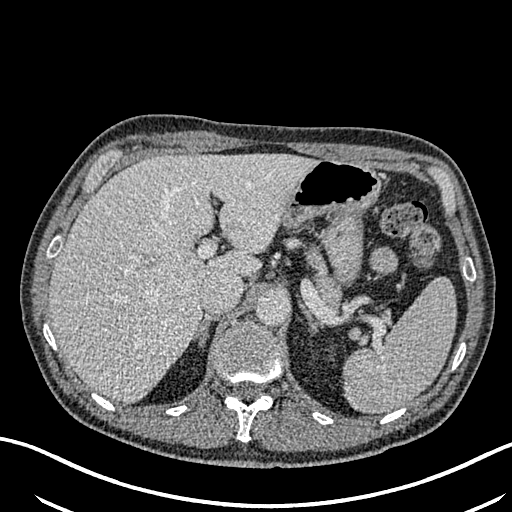
CT, Image size 512x512
The liver is bounded by (49, 154, 317, 402).